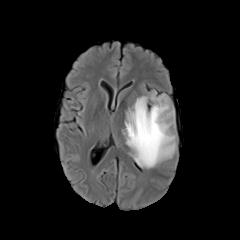
FLAIR magnetic resonance.
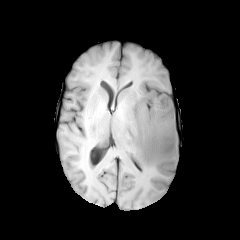
T1-weighted MR of the same slice.
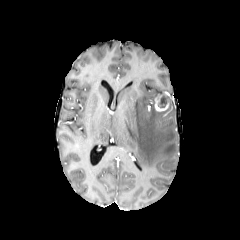
Post-contrast T1-weighted MRI.
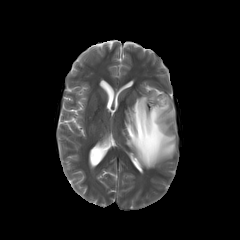
T2-weighted MR image of the same slice.
Brain
Edema — (x1=121, y1=89, x2=178, y2=170).
Enhancing tumor — (x1=155, y1=99, x2=168, y2=110).
Non-enhancing tumor core — (x1=152, y1=92, x2=171, y2=108).